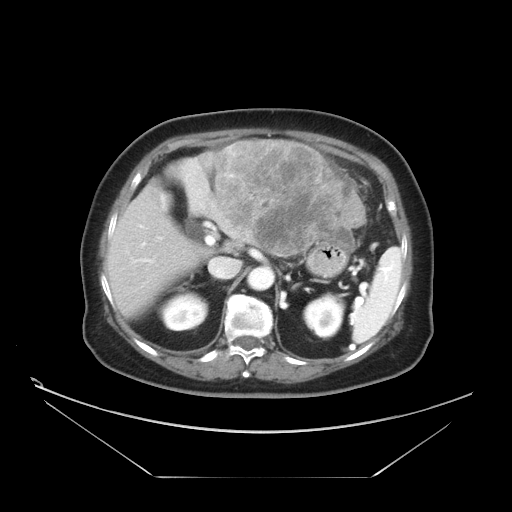
Image size 512x512, Abdomen, CT slice

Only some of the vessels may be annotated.
<segmentation>
  <hepatic_vessel>142,243,144,245; 143,260,148,260</hepatic_vessel>
  <liver_tumor>215,140,366,256</liver_tumor>
</segmentation>